Slice index 82. MR.
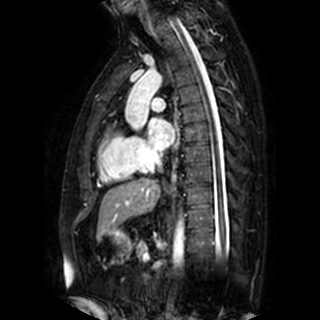

• left atrium: <bbox>148, 117, 173, 149</bbox>